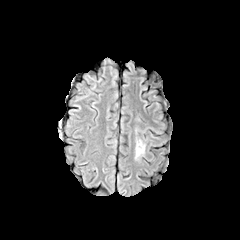
FLAIR MR image.
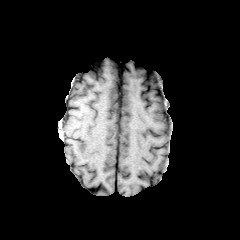
Same slice, T1-weighted magnetic resonance.
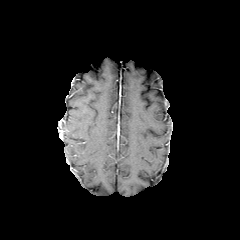
Same slice, post-contrast T1-weighted MR image.
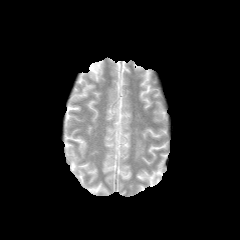
Same slice, T2-weighted magnetic resonance.
Image size 240x240. Brain.
edema: [136, 138, 145, 156]